Field of view 496x496 mm, Slice 333 of 537, CT
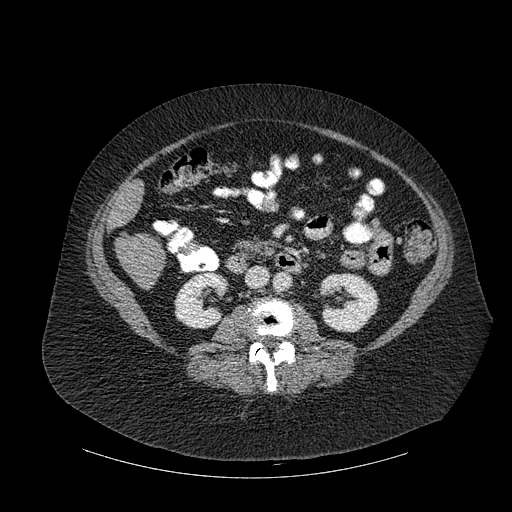
2 bone regions appear at (left=249, top=341, right=294, bottom=391), (left=248, top=300, right=294, bottom=339). 2 kidney regions are bounded by (left=175, top=273, right=225, bottom=327), (left=322, top=274, right=377, bottom=331). 2 liver regions appear at (left=115, top=231, right=166, bottom=290), (left=108, top=180, right=144, bottom=228).